T2-weighted MRI.
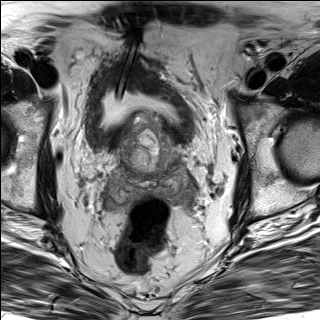
ADC MR.
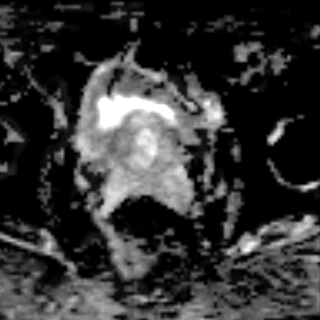
320x320, Pelvis
prostate transition zone: x1=119, y1=116, x2=173, y2=176